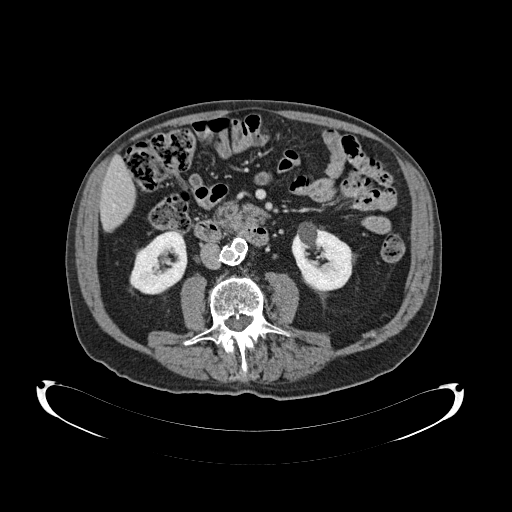

Computed tomography. Pancreas — x1=215, y1=200, x2=244, y2=235.